Slice 30/95 | Computed tomography | Image size 512x512 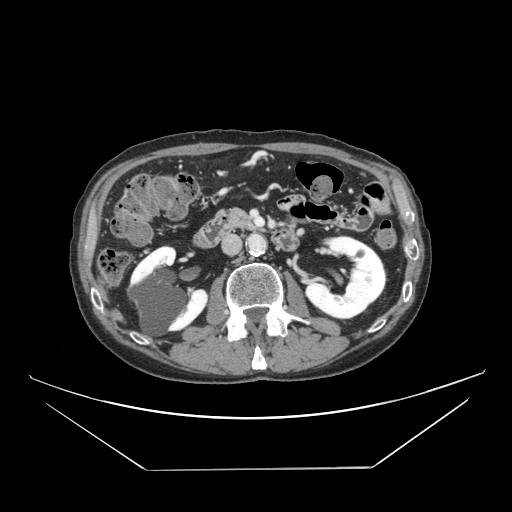

Segmented structures:
• pancreas: bbox=[219, 206, 261, 232]